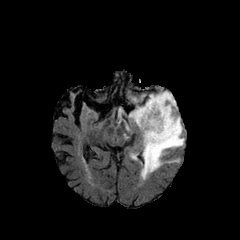
FLAIR MR image.
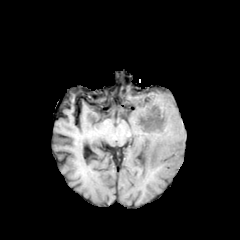
T1-weighted MR of the same slice.
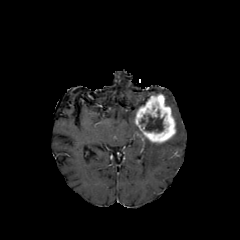
Post-contrast T1-weighted magnetic resonance.
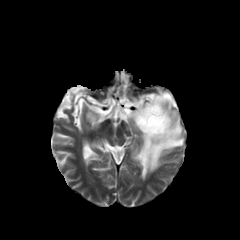
Same slice, T2-weighted magnetic resonance.
Image size 240x240
enhancing_tumor:
  - (135, 93, 175, 142)
non-enhancing_tumor_core:
  - (145, 116, 163, 131)
edema:
  - (130, 94, 146, 108)
  - (139, 90, 184, 180)
  - (117, 107, 136, 133)
  - (130, 150, 140, 161)